FLAIR MRI.
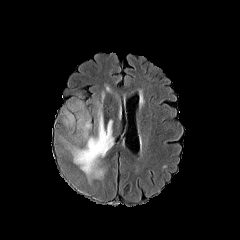
T1-weighted MRI.
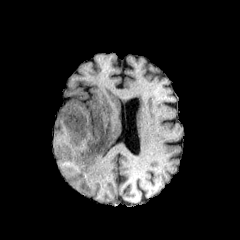
Post-contrast T1-weighted MR.
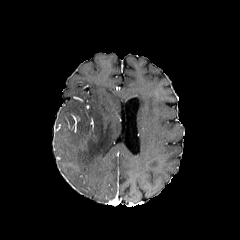
T2-weighted MR.
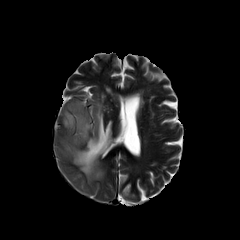
Image size 240x240; Brain
edema: <box>60,92,113,183</box>